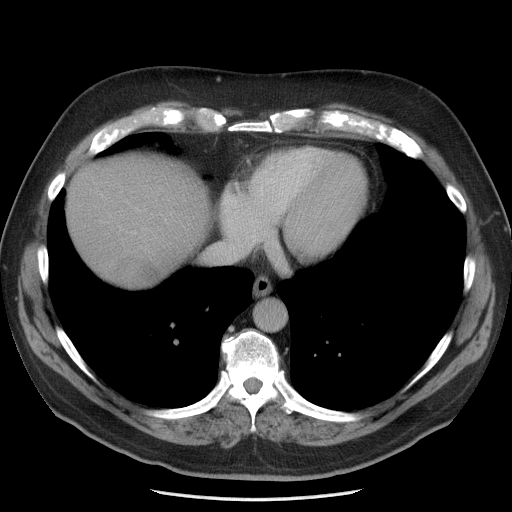 CT scan slice; Abdomen

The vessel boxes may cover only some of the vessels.
- liver tumor: bbox(115, 257, 160, 288)
- hepatic vessel: bbox(141, 228, 145, 229); bbox(132, 231, 136, 233); bbox(136, 208, 138, 211)